Slice 173/260; CT; 512x512
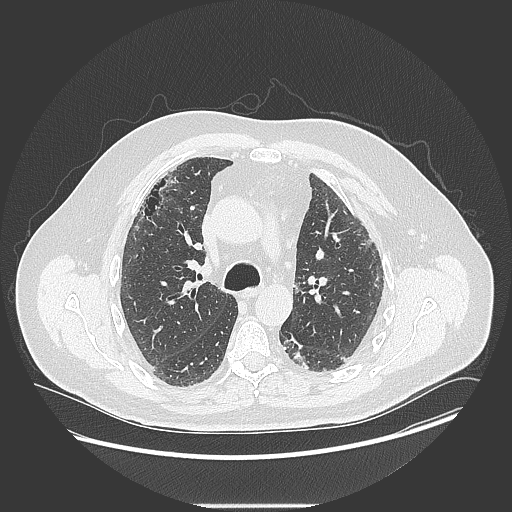 Lung tumor at <bbox>279, 331, 309, 369</bbox>.